Image width 451 mm. CT. Abdomen. 512x512 px. Slice 34 of 102.
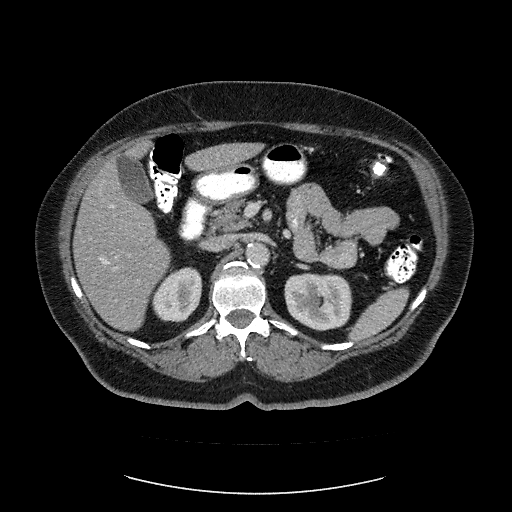
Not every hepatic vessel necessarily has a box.
Hepatic vessel: [x1=101, y1=257, x2=108, y2=263], [x1=111, y1=204, x2=114, y2=206], [x1=113, y1=267, x2=117, y2=269], [x1=128, y1=254, x2=130, y2=255], [x1=116, y1=257, x2=117, y2=258], [x1=213, y1=173, x2=215, y2=174].